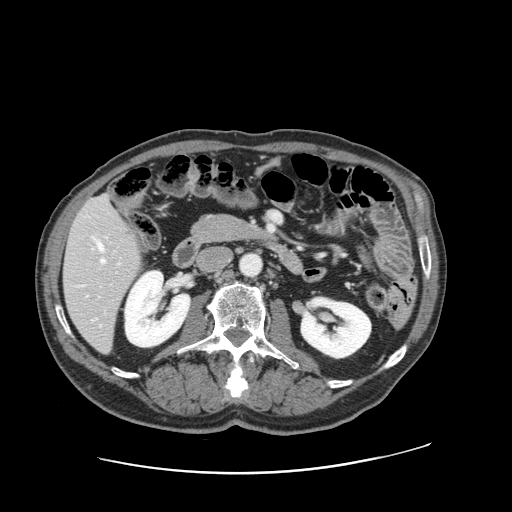 CT
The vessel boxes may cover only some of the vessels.
3 hepatic vessel regions appear at box=[92, 237, 102, 250]; box=[101, 259, 104, 262]; box=[92, 319, 95, 320].